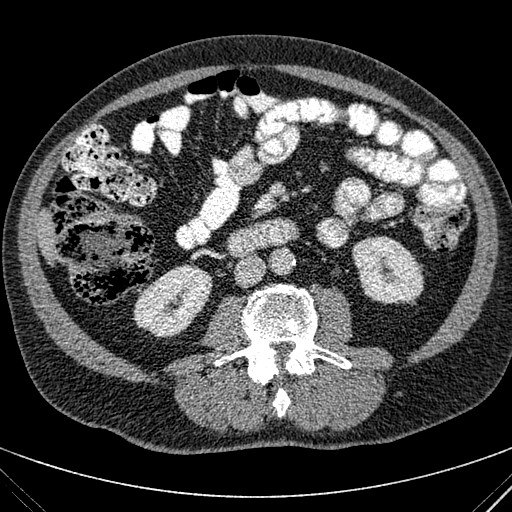

CT slice; Abdomen

The liver appears at left=37, top=209, right=55, bottom=262. 2 kidney regions are located at left=134, top=265, right=212, bottom=336; left=353, top=236, right=423, bottom=302.